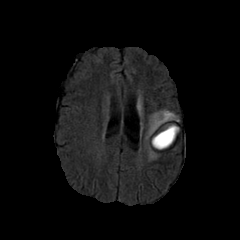
FLAIR MRI.
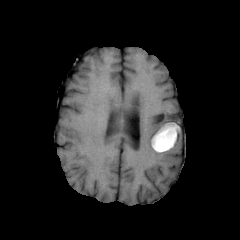
T1-weighted MR image.
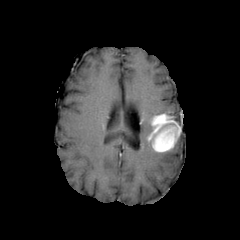
Post-contrast T1-weighted magnetic resonance of the same slice.
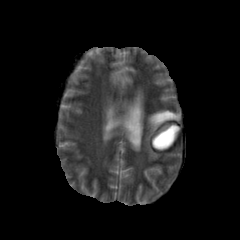
T2-weighted MR.
Head
Edema = l=136, t=92, r=144, b=136; l=144, t=108, r=175, b=160.
Enhancing tumor = l=148, t=112, r=179, b=151.